FLAIR MRI.
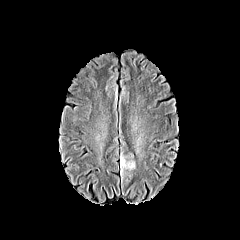
T1-weighted MR.
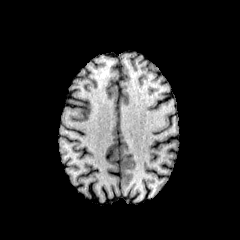
Post-contrast T1-weighted magnetic resonance.
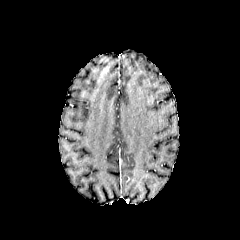
T2-weighted MR image.
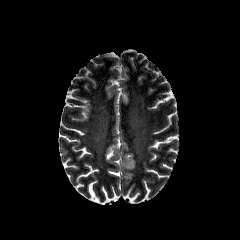
{
  "edema": [
    {"x1": 120, "y1": 158, "x2": 135, "y2": 170}
  ]
}